Slice index 18. Abdomen. Image size 512x512. CT.
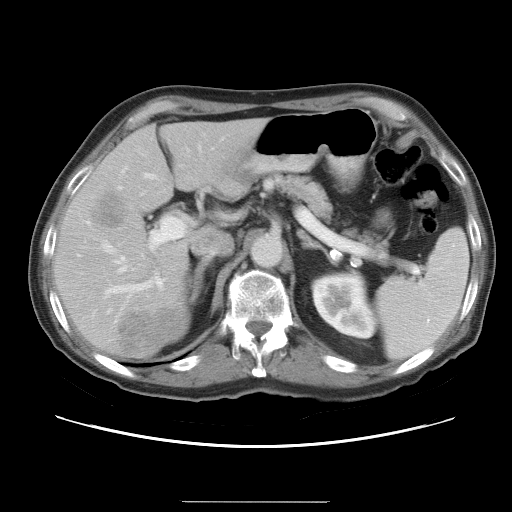
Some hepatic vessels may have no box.
Liver tumor — 121,309,185,355; 93,193,129,227.
Hepatic vessel — 103,273,164,297; 179,165,182,167; 197,146,200,150; 137,226,139,227; 118,228,120,229; 149,247,153,249.